FLAIR MRI.
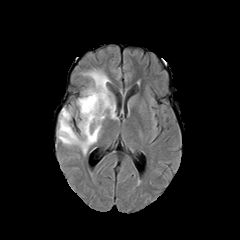
T1-weighted MR image.
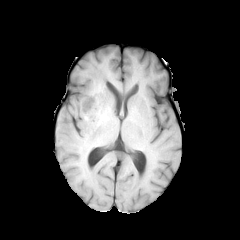
Post-contrast T1-weighted MR image.
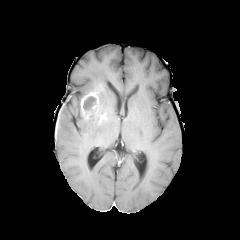
T2-weighted MRI.
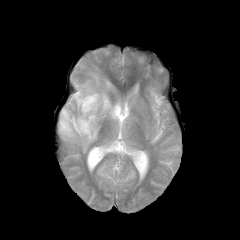
The non-enhancing tumor core is located at rect(83, 96, 95, 119). The enhancing tumor lies within rect(80, 91, 98, 118). The edema lies within rect(57, 68, 117, 154).